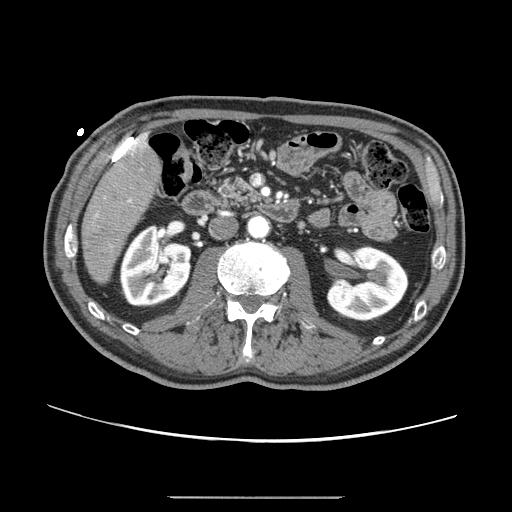
Computed tomography, Image size 512x512
Pancreas: x1=216, y1=178, x2=265, y2=208.